Slice 40 of 56. CT image. Abdomen. Image size 512x512.

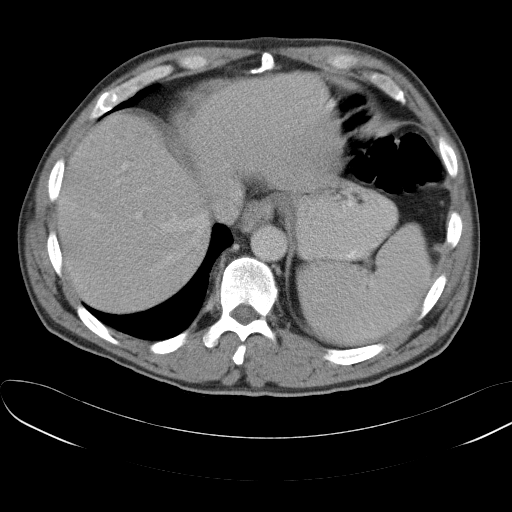
Annotated regions:
• spleen: left=301, top=226, right=431, bottom=345